FLAIR MR image.
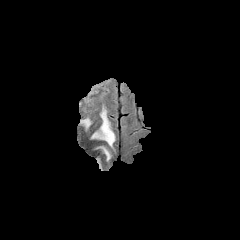
T1-weighted MR image.
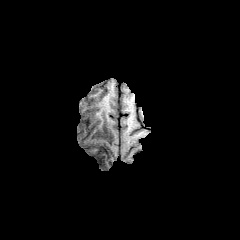
Post-contrast T1-weighted magnetic resonance.
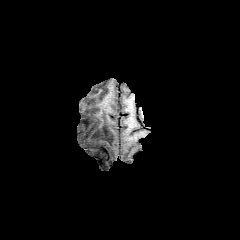
T2-weighted MRI.
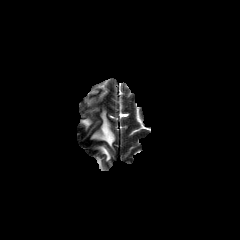
Brain. 240x240 px.
Segmented structures:
* edema: l=91, t=108, r=115, b=149; l=80, t=116, r=92, b=129; l=97, t=145, r=111, b=160